Slice 57/155.
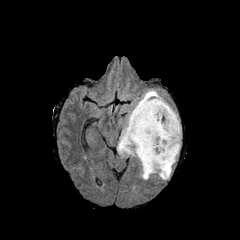
FLAIR MR.
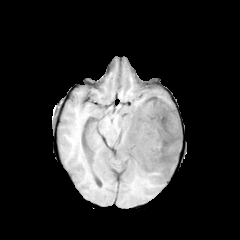
T1-weighted MRI.
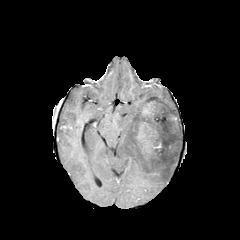
Post-contrast T1-weighted MR image.
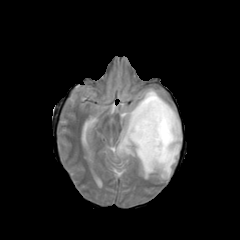
T2-weighted magnetic resonance of the same slice.
2 enhancing tumor regions appear at (left=137, top=122, right=161, bottom=151), (left=142, top=102, right=154, bottom=116). The non-enhancing tumor core lies within (left=137, top=94, right=179, bottom=158). The edema is bounded by (left=117, top=88, right=181, bottom=179).